CT image; Image size 512x512 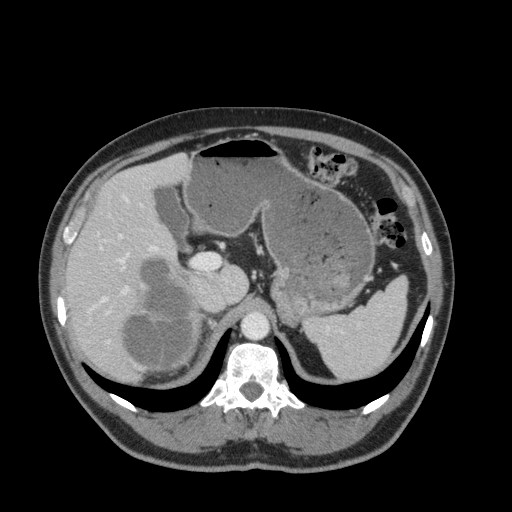
Liver — 190,266,247,303; 66,154,190,381.